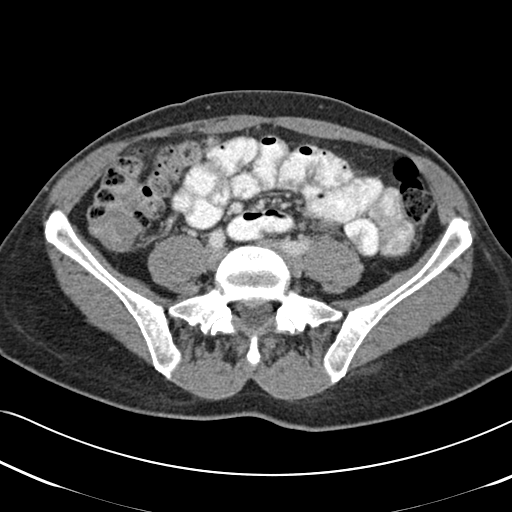 CT.

{
  "colon_tumor": [
    "(91,180,150,249)"
  ]
}